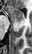
Medial temporal lobe | 32x54 px | Magnetic resonance
Anterior hippocampus = 9, 6, 25, 24.